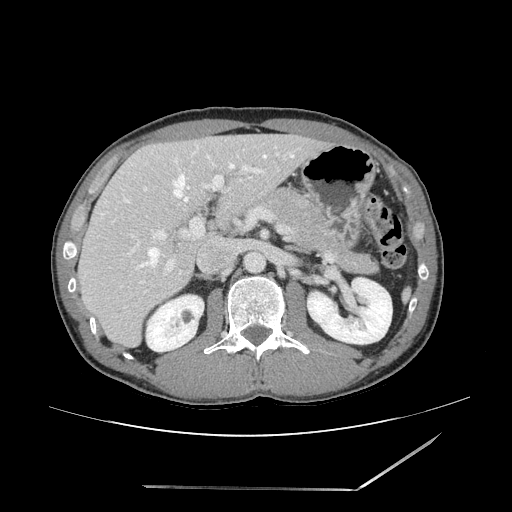 Computed tomography
pancreatic tumor: (x1=297, y1=195, x2=308, y2=208) | pancreas: (x1=260, y1=187, x2=377, y2=274)